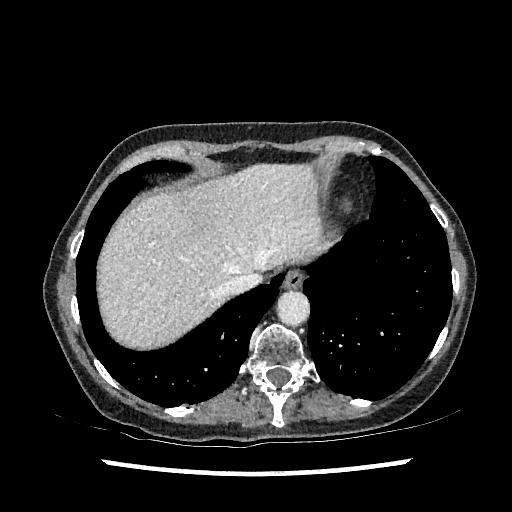 Computed tomography

Liver: bounding box (98, 166, 320, 346).